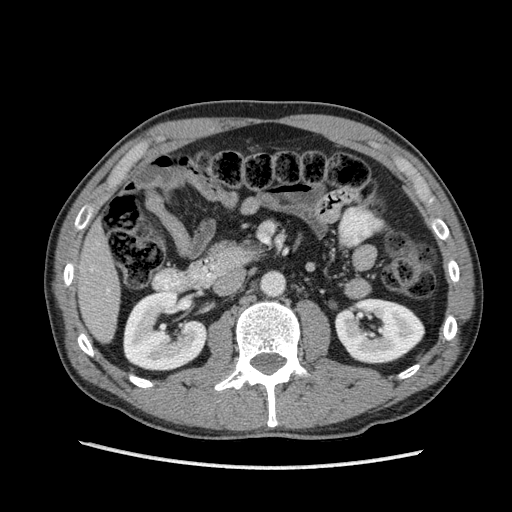 Image size 512x512. CT slice. Liver.
kidney: <bbox>124, 290, 205, 369</bbox>, <bbox>336, 299, 423, 361</bbox> | liver: <bbox>69, 220, 120, 343</bbox>